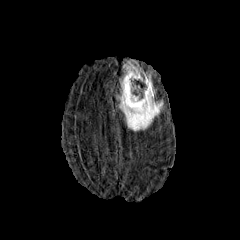
FLAIR MRI.
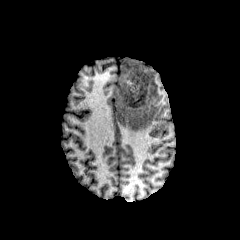
T1-weighted MR.
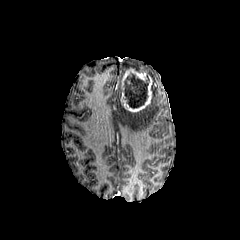
Post-contrast T1-weighted magnetic resonance.
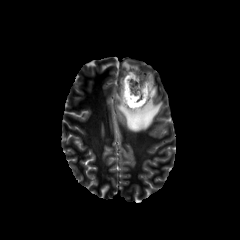
T2-weighted magnetic resonance.
Head; 240x240 px
• enhancing tumor: 120, 68, 152, 112
• non-enhancing tumor core: 124, 74, 148, 108
• edema: 118, 89, 162, 132; 122, 60, 138, 73